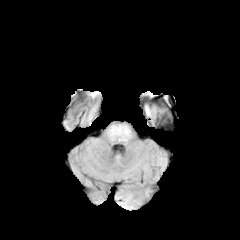
FLAIR MRI.
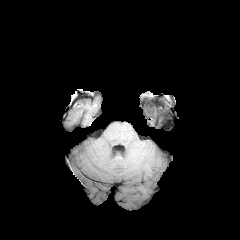
T1-weighted MR.
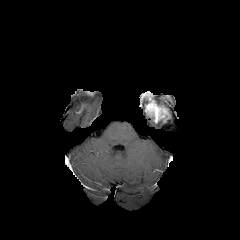
Post-contrast T1-weighted magnetic resonance.
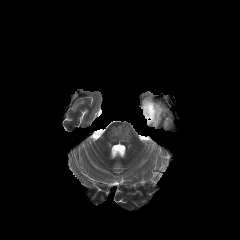
T2-weighted MRI of the same slice.
Enhancing tumor at x1=145 y1=104 x2=161 y2=117.